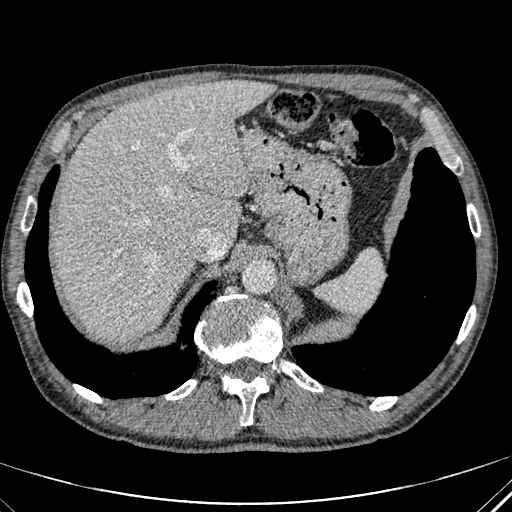

Liver | Computed tomography
<segmentation>
  <liver>[57, 80, 276, 340]</liver>
</segmentation>